FLAIR magnetic resonance.
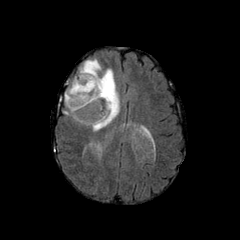
T1-weighted MRI.
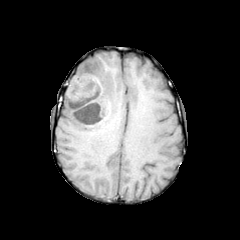
Post-contrast T1-weighted MR image.
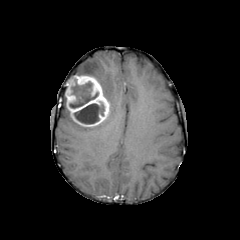
T2-weighted MR.
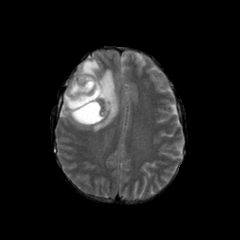
Brain
The enhancing tumor appears at region(65, 75, 109, 126). 2 non-enhancing tumor core regions are bounded by region(73, 102, 105, 124); region(69, 78, 98, 108). 2 edema regions are bounded by region(78, 59, 119, 131); region(63, 97, 70, 116).